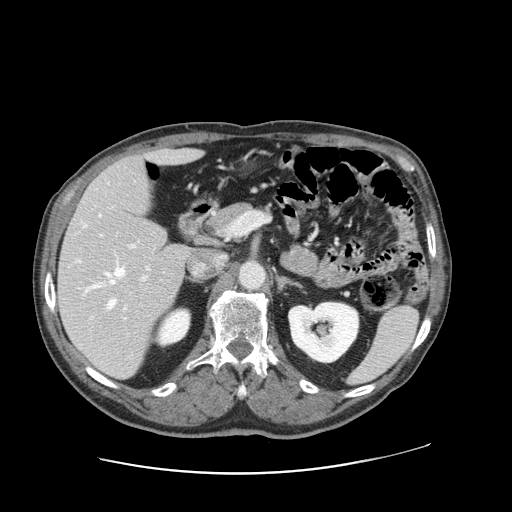
Image size 512x512; CT
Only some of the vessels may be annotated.
8 hepatic vessel regions are bounded by (left=108, top=300, right=115, bottom=308), (left=130, top=244, right=135, bottom=247), (left=115, top=261, right=123, bottom=277), (left=141, top=277, right=145, bottom=280), (left=85, top=283, right=103, bottom=293), (left=108, top=279, right=114, bottom=283), (left=147, top=267, right=148, bottom=269), (left=105, top=273, right=110, bottom=276).